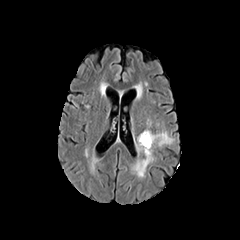
FLAIR MR image.
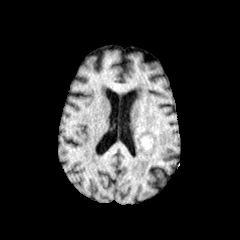
Same slice, T1-weighted MR image.
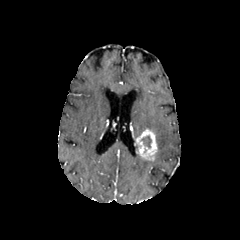
Post-contrast T1-weighted magnetic resonance.
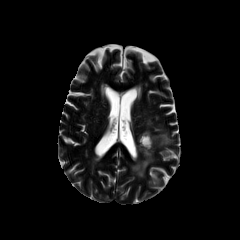
Same slice, T2-weighted MRI.
240x240 px | Head
{
  "enhancing_tumor": [
    "l=135, t=128, r=157, b=161"
  ],
  "non-enhancing_tumor_core": [
    "l=139, t=135, r=152, b=148"
  ],
  "edema": [
    "l=131, t=154, r=152, b=177",
    "l=156, t=129, r=174, b=146"
  ]
}